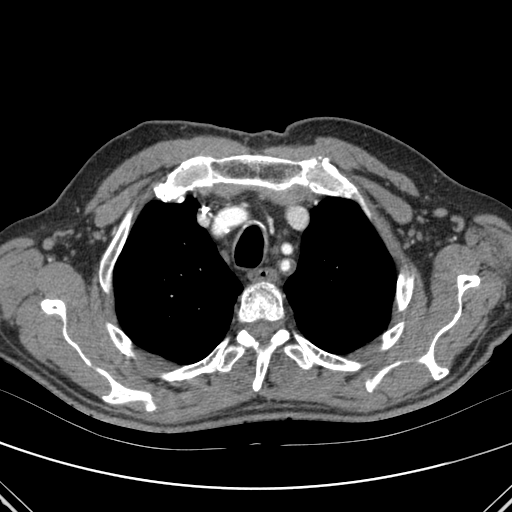
CT slice; Thorax

<segmentation>
  <bone>x1=396, y1=273, x2=413, y2=310; x1=99, y1=210, x2=132, y2=292; x1=106, y1=323, x2=133, y2=356; x1=154, y1=155, x2=357, y2=202; x1=161, y1=329, x2=288, y2=391; x1=40, y1=299, x2=90, y2=365; x1=284, y1=334, x2=361, y2=371; x1=419, y1=274, x2=480, y2=379; x1=381, y1=322, x2=403, y2=349; x1=97, y1=368, x2=155, y2=410; x1=365, y1=363, x2=397, y2=391; x1=239, y1=282, x2=283, y2=322</bone>
  <lung>x1=113, y1=196, x2=242, y2=363; x1=283, y1=197, x2=396, y2=354</lung>
</segmentation>